240x240 px. Brain.
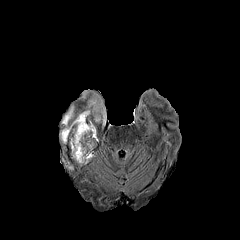
FLAIR MRI.
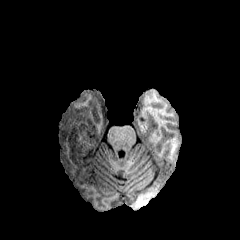
T1-weighted MRI of the same slice.
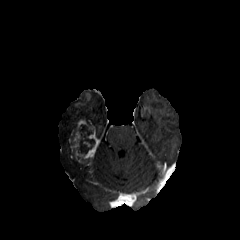
Post-contrast T1-weighted MR image.
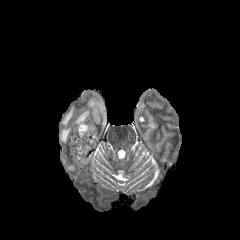
T2-weighted MR.
Segmented structures:
• non-enhancing tumor core: left=79, top=124, right=95, bottom=153; left=77, top=114, right=94, bottom=125
• enhancing tumor: left=68, top=118, right=99, bottom=165
• edema: left=61, top=157, right=73, bottom=170; left=59, top=90, right=106, bottom=145